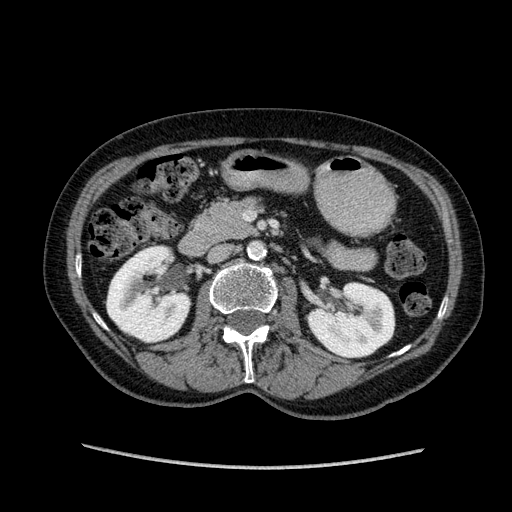
CT image.

2 kidney regions are located at [107,247,189,341], [308,279,393,356].